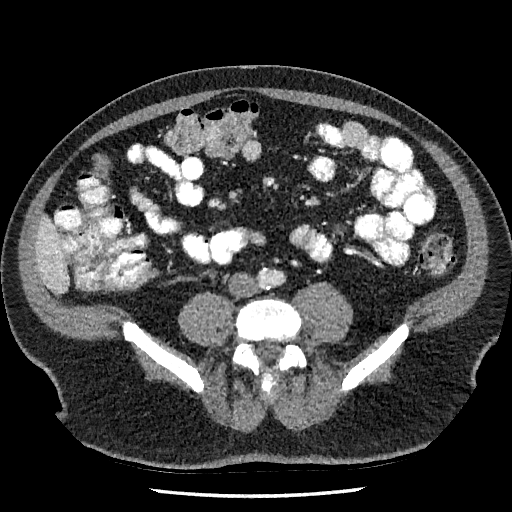
Liver | Computed tomography
The liver is at bbox(36, 216, 68, 292).